MR image, 37x56, Medial temporal lobe 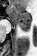
anterior hippocampus: bbox=[7, 6, 30, 24] | posterior hippocampus: bbox=[18, 25, 30, 31]